Slice 114/155; Head
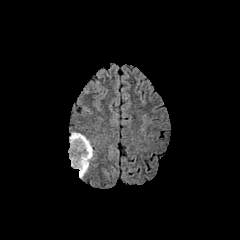
FLAIR MR image.
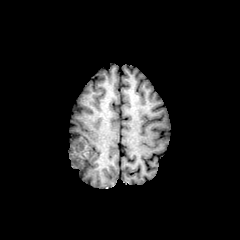
T1-weighted MR.
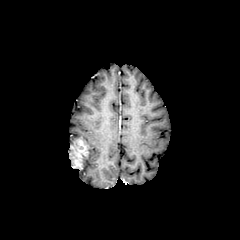
Post-contrast T1-weighted MR of the same slice.
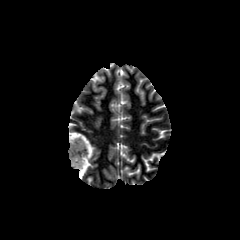
T2-weighted MR image.
Non-enhancing tumor core: left=70, top=142, right=87, bottom=170.
Enhancing tumor: left=74, top=152, right=81, bottom=169.
Edema: left=70, top=129, right=95, bottom=178.